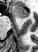

MR image; Hippocampus

The anterior hippocampus lies within left=13, top=7, right=27, bottom=18.